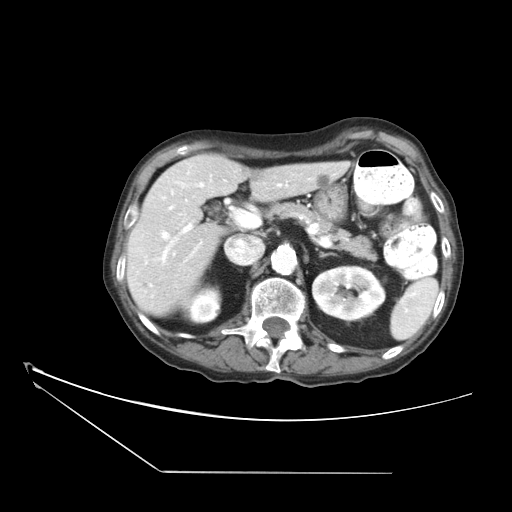

Abdomen. CT image.

The pancreas is located at rect(268, 202, 378, 261).